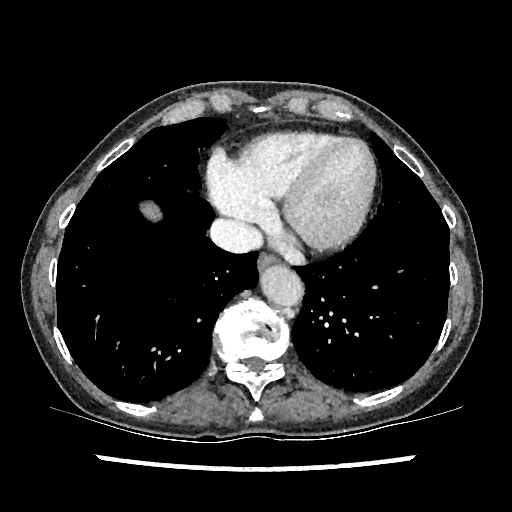 CT slice. Liver = 144 204 159 218.